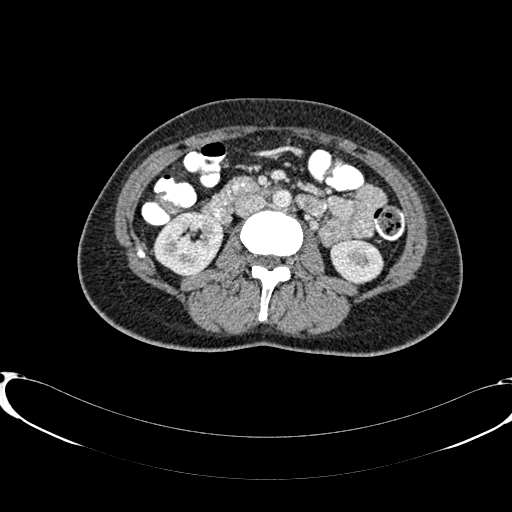 Image size 512x512, Computed tomography
kidney:
  - l=155, t=214, r=221, b=274
  - l=331, t=241, r=381, b=281